512x512 | CT image | Lower abdomen

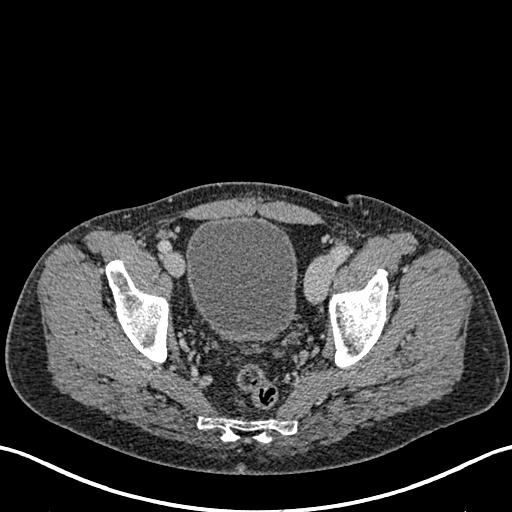 Urinary bladder: <bbox>185, 215, 297, 341</bbox>.